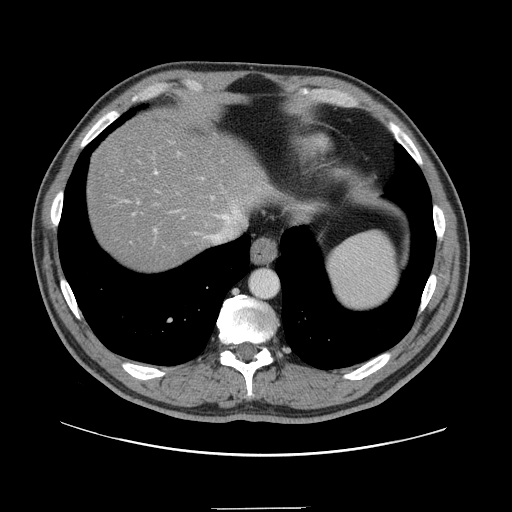

Computed tomography
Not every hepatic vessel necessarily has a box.
{"hepatic_vessel": ["bbox(212, 197, 213, 199)", "bbox(154, 228, 157, 233)", "bbox(233, 206, 238, 214)", "bbox(178, 153, 180, 155)", "bbox(208, 236, 214, 239)", "bbox(155, 171, 157, 174)", "bbox(212, 214, 228, 218)"]}